Abdomen. Slice 21/49. 512x512 px. CT.

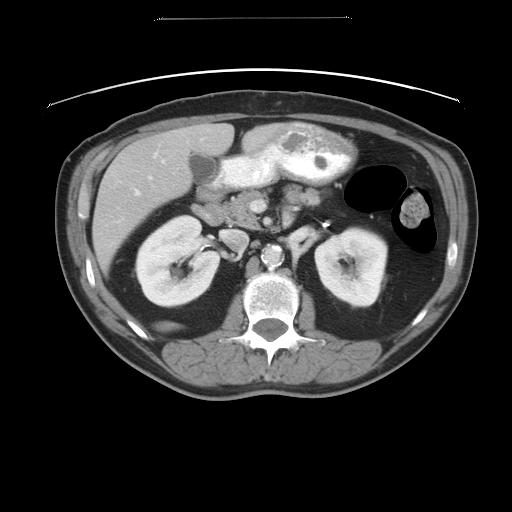 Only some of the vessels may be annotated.
hepatic vessel: 149:176:151:178, 135:189:139:195, 162:159:165:162, 117:217:123:222, 154:152:158:156